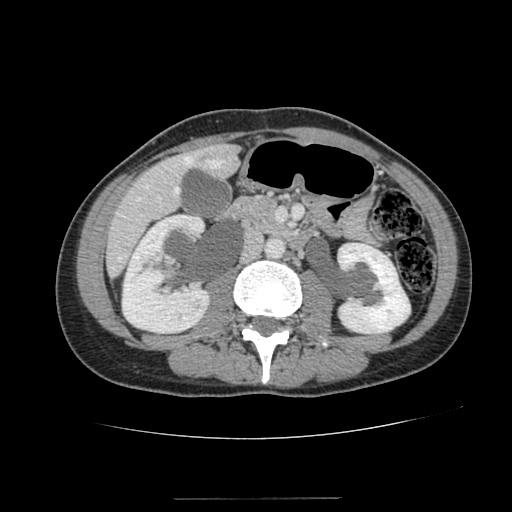

CT scan slice. Liver.
liver:
  - left=106, top=143, right=239, bottom=276
kidney:
  - left=122, top=215, right=208, bottom=332
  - left=338, top=243, right=410, bottom=333